Image size 240x240
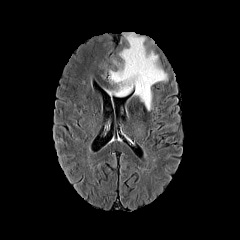
FLAIR magnetic resonance.
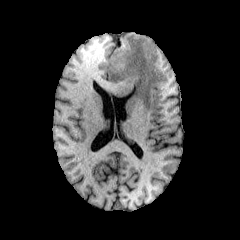
T1-weighted MRI.
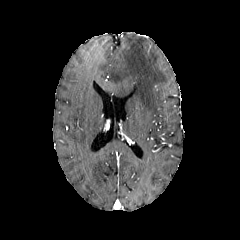
Same slice, post-contrast T1-weighted MR image.
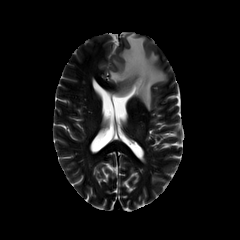
Same slice, T2-weighted MR image.
Segmented structures:
* edema: region(106, 32, 168, 110)